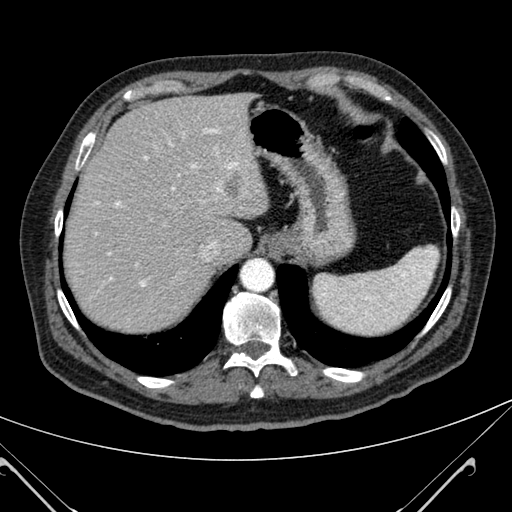 Computed tomography, Image size 512x512
<segmentation>
  <liver>x1=64, y1=90, x2=268, y2=333</liver>
  <focal_liver_lesion>x1=221, y1=177, x2=243, y2=197</focal_liver_lesion>
</segmentation>